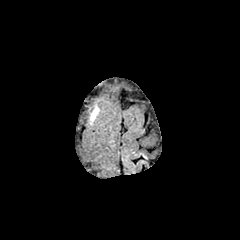
FLAIR magnetic resonance.
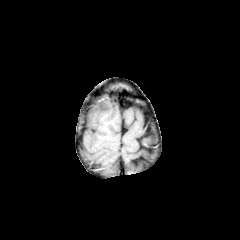
T1-weighted MRI of the same slice.
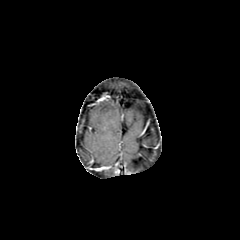
Same slice, post-contrast T1-weighted MR image.
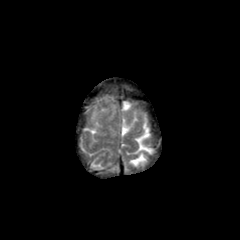
T2-weighted MR image.
Edema: (left=91, top=107, right=98, bottom=120).